CT; Slice 49/106

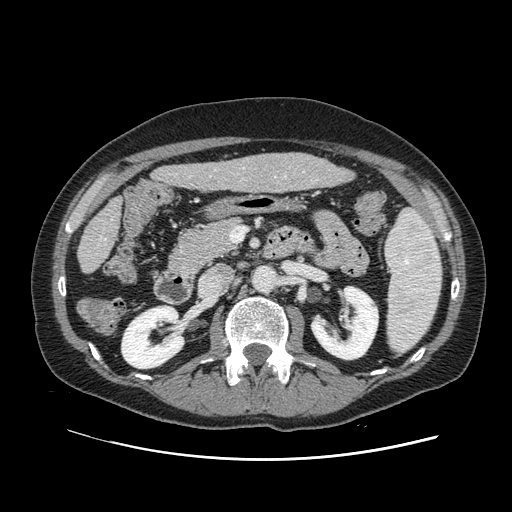 The pancreas appears at <box>169,219,239,281</box>.